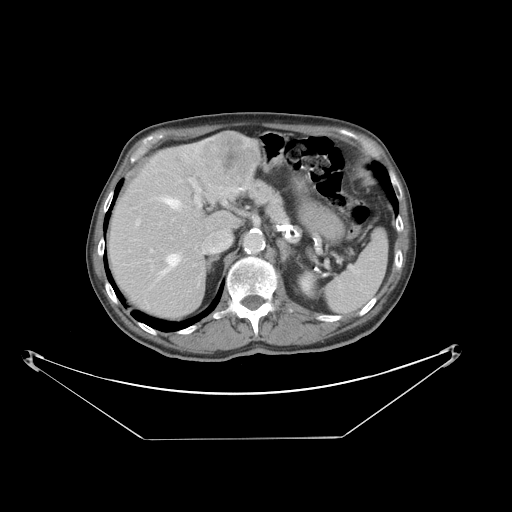
Abdomen | CT slice
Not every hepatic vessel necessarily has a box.
<segmentation>
  <liver_tumor>196, 132, 259, 189</liver_tumor>
  <hepatic_vessel>187, 178, 201, 207; 182, 227, 186, 233; 200, 229, 224, 252; 159, 254, 180, 277; 157, 197, 180, 208; 136, 219, 140, 225</hepatic_vessel>
</segmentation>